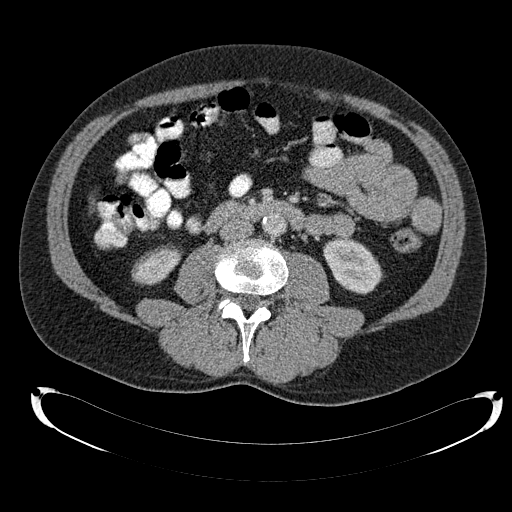 CT slice | 512x512 px
kidney: bbox=[134, 250, 179, 283]; bbox=[324, 238, 381, 292]